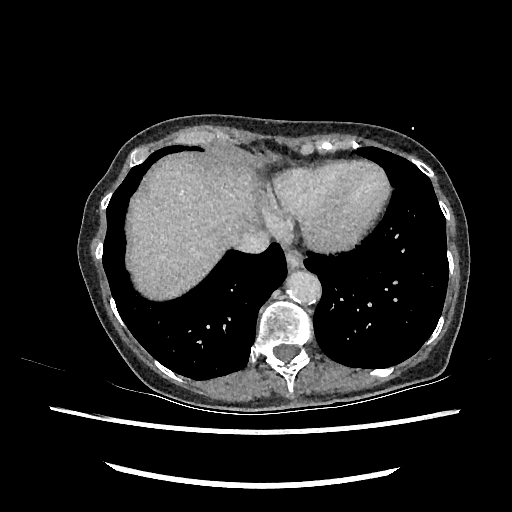

CT

Segmented structures:
• liver: (x1=130, y1=158, x2=256, y2=298)